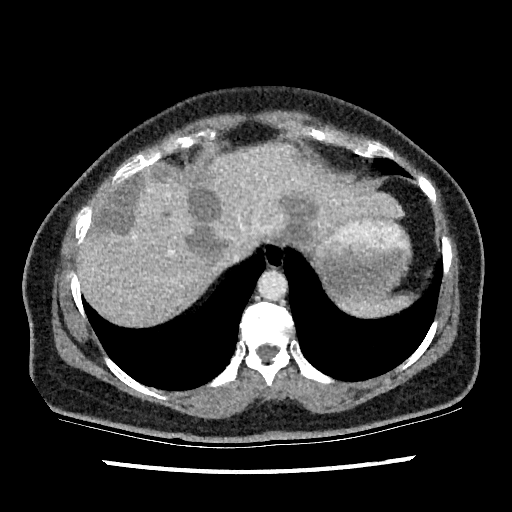

Abdomen. Computed tomography. Liver: bounding box 199,145,401,247; 78,164,231,326; 96,181,123,215.
Liver lesion: bounding box 180,163,228,257; 156,164,170,180; 94,173,143,233; 295,152,306,165; 278,191,317,246.